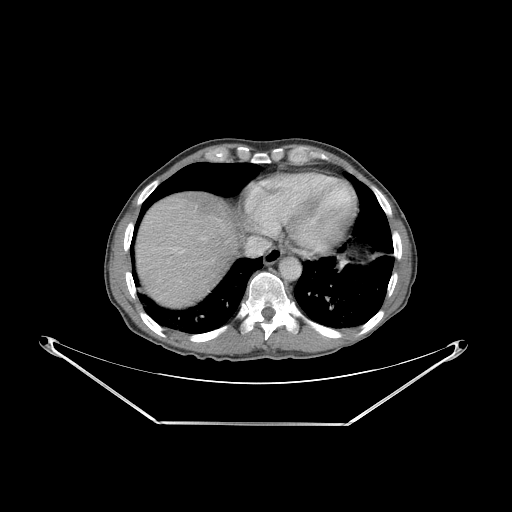
Liver; CT scan slice
<segmentation>
  <lung>left=294, top=174, right=394, bottom=328; left=139, top=162, right=259, bottom=220; left=145, top=257, right=266, bottom=333</lung>
  <bone>left=374, top=188, right=391, bottom=214; left=239, top=272, right=300, bottom=339; left=138, top=181, right=157, bottom=203; left=191, top=326, right=226, bottom=341; left=307, top=320, right=340, bottom=337; left=141, top=313, right=164, bottom=336; left=126, top=272, right=135, bottom=297; left=393, top=232, right=401, bottom=258; left=360, top=311, right=383, bottom=333; left=388, top=273, right=396, bottom=295; left=252, top=153, right=270, bottom=162; left=124, top=223, right=133, bottom=250</bone>
  <liver>left=135, top=192, right=247, bottom=309</liver>
</segmentation>